Slice index 65; Head
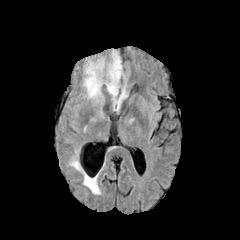
FLAIR MRI.
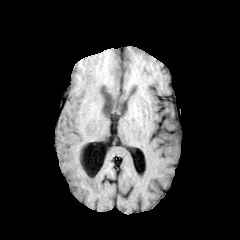
T1-weighted MRI.
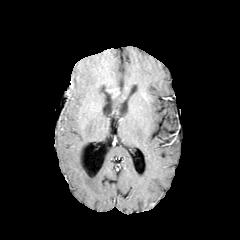
Post-contrast T1-weighted MRI.
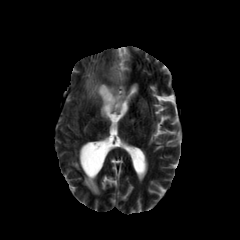
Same slice, T2-weighted MRI.
The non-enhancing tumor core is at [105,88,115,96]. 3 edema regions are bounded by [69,149,101,194], [110,98,123,110], [83,52,123,101].